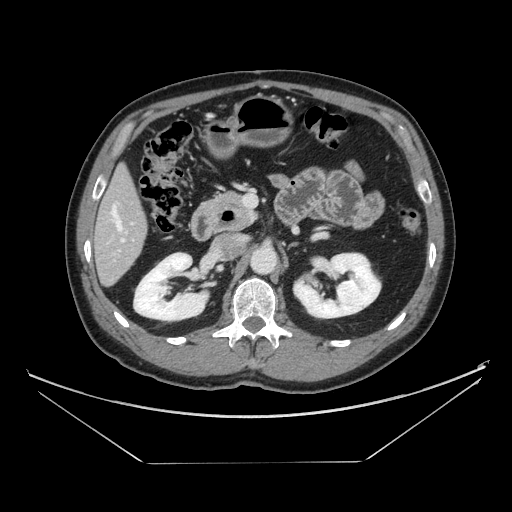

CT slice. The pancreas is located at <box>216,190,252,227</box>.